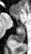

Hippocampus, MRI
posterior hippocampus: rect(11, 24, 25, 43)